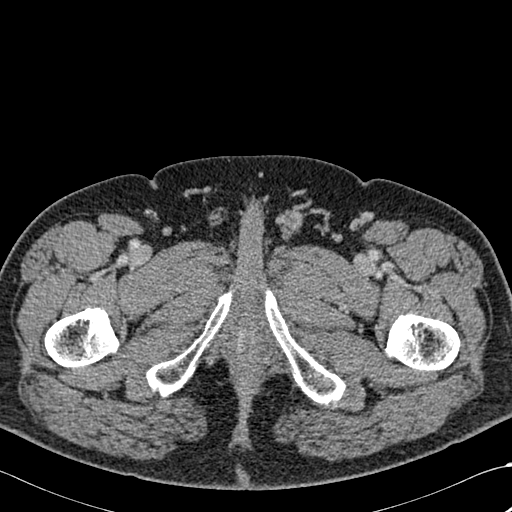
512x512 | CT scan slice
Bone: 45,308,118,367; 386,313,459,370; 146,292,231,396; 265,290,345,404.